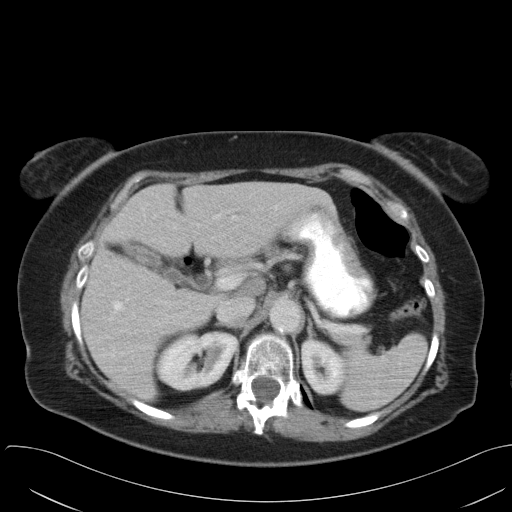
CT slice | Abdomen | 512x512
spleen:
  - 340:335:426:409